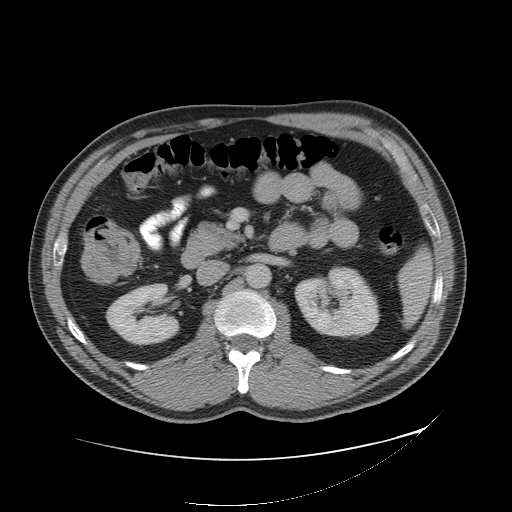 512x512; CT slice
Colon tumor — rect(82, 222, 139, 282).